CT
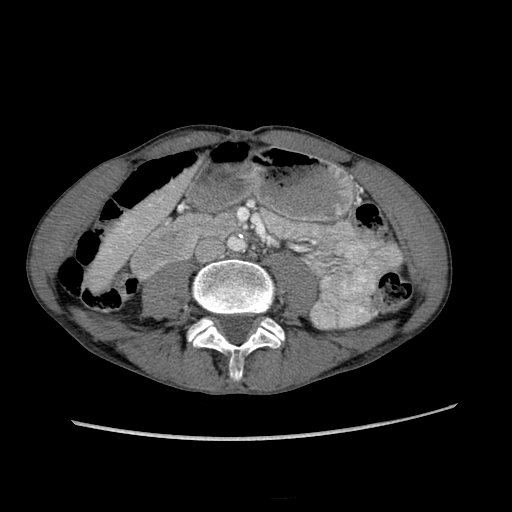
<segmentation>
  <liver>(x1=89, y1=173, x2=188, y2=290)</liver>
</segmentation>